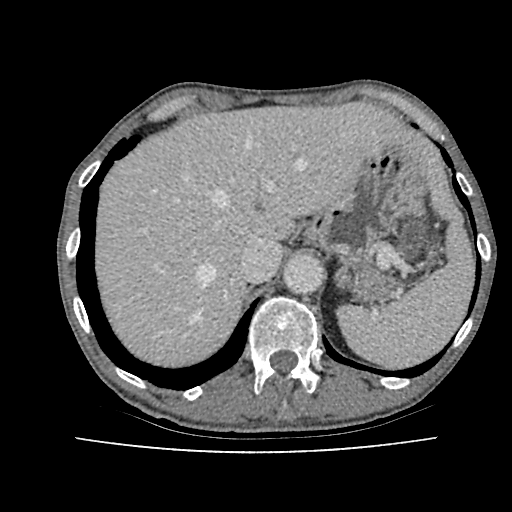 CT image
Liver at <box>93,103,404,366</box>, <box>424,161,438,173</box>.